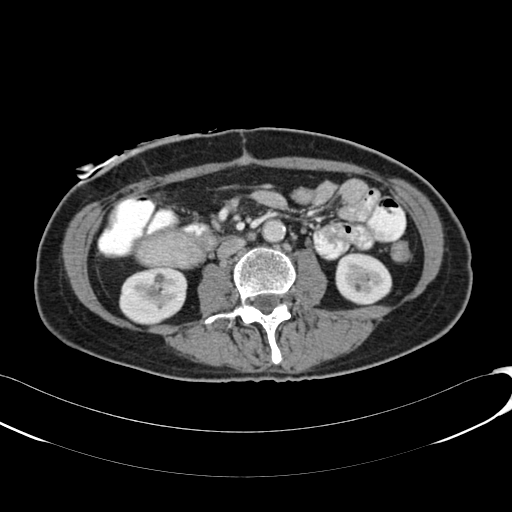
CT image
kidney: [336,254,390,303], [120,268,185,323]